FLAIR MRI.
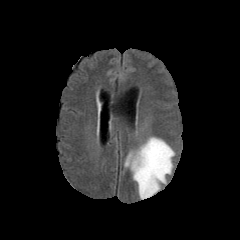
T1-weighted magnetic resonance.
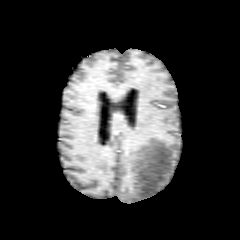
Post-contrast T1-weighted MR.
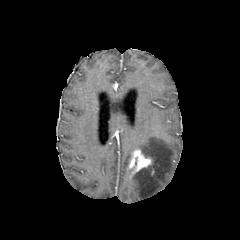
T2-weighted MR image.
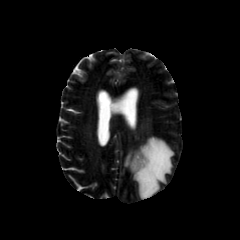
Head
{
  "edema": [
    "box(132, 136, 175, 199)",
    "box(124, 153, 132, 167)"
  ],
  "enhancing_tumor": [
    "box(129, 150, 152, 173)"
  ]
}